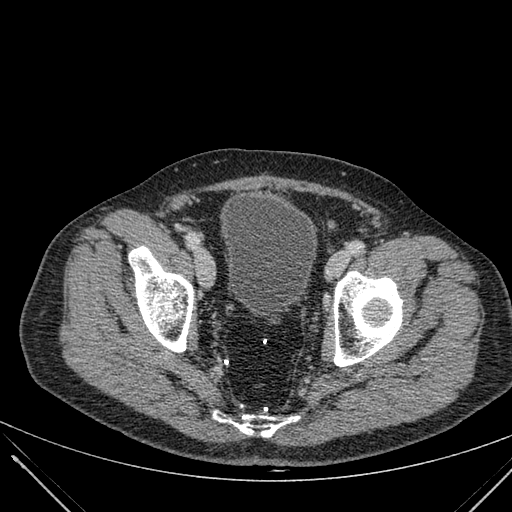

CT | Image size 512x512

The urinary bladder lies within box=[221, 196, 317, 311].